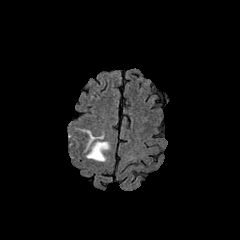
FLAIR MR.
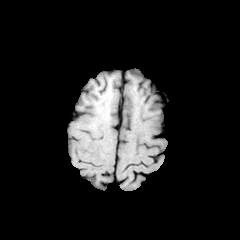
T1-weighted MR of the same slice.
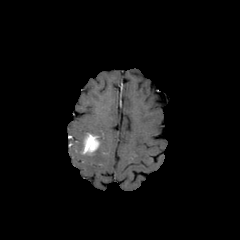
Post-contrast T1-weighted magnetic resonance of the same slice.
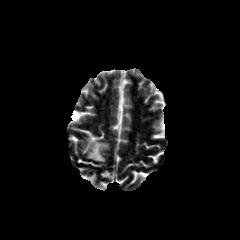
T2-weighted MR image.
Image size 240x240.
Edema: bounding box x1=76, y1=128, x2=110, y2=162.
Enhancing tumor: bounding box x1=83, y1=134, x2=99, y2=153.